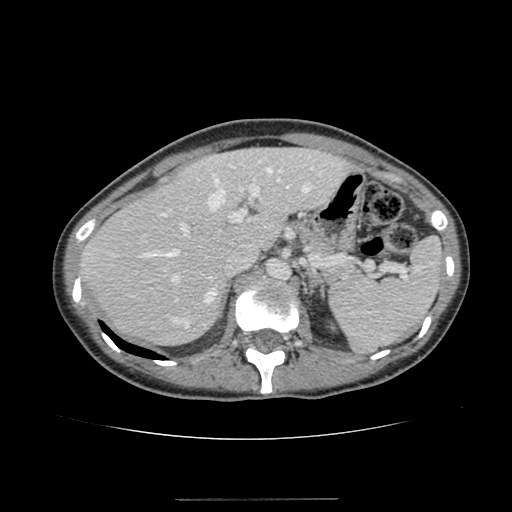 Liver | Computed tomography

The liver is bounded by [83,147,353,345].